Image width 240 mm | Brain | 240x240
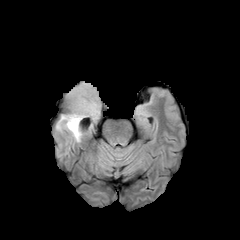
FLAIR MR.
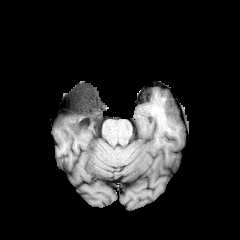
T1-weighted MR.
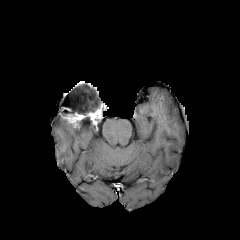
Post-contrast T1-weighted MR.
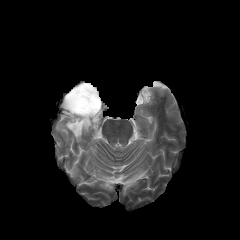
T2-weighted MR.
Enhancing tumor — box=[62, 103, 102, 127].
Edema — box=[56, 118, 82, 141].
Non-enhancing tumor core — box=[64, 83, 101, 113].